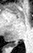

Hippocampus | MRI
Posterior hippocampus = l=8, t=43, r=17, b=47.